Abdomen. CT image. Slice index 615. 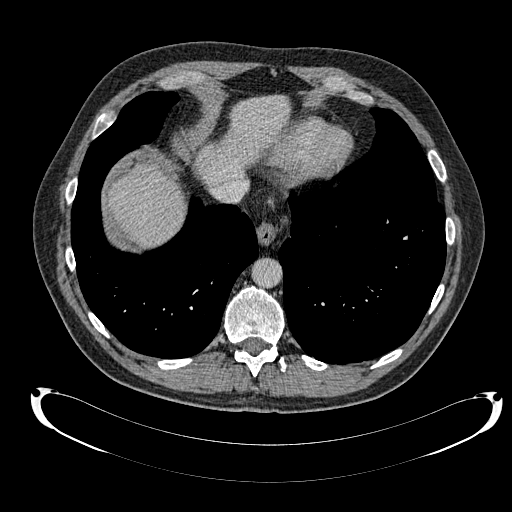
{"liver": ["[x1=197, y1=95, x2=289, y2=186]", "[x1=108, y1=165, x2=185, y2=245]"]}